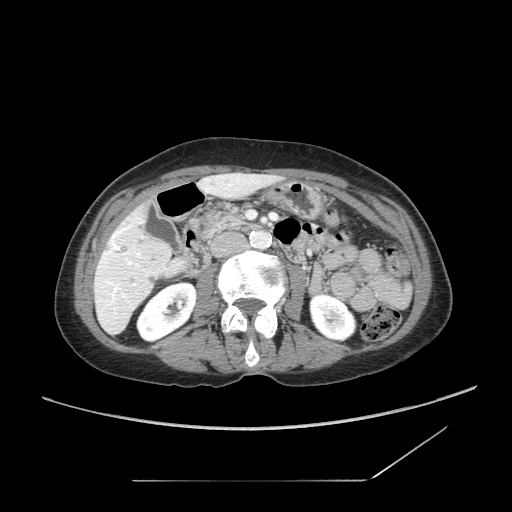

CT

Pancreas: (199,204,247,238).
Pancreatic tumor: (205,210,226,226).